Brain | Slice index 80
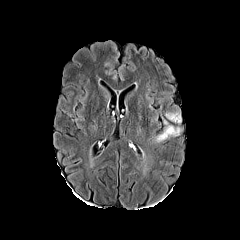
FLAIR MRI.
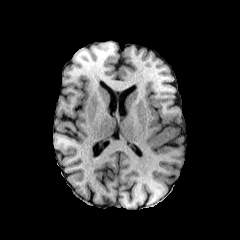
T1-weighted magnetic resonance.
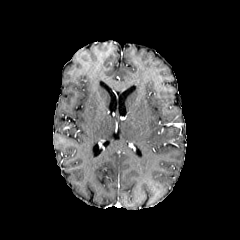
Post-contrast T1-weighted magnetic resonance.
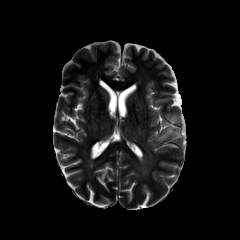
T2-weighted MR.
Edema — 154,127,179,142; 165,110,181,122.